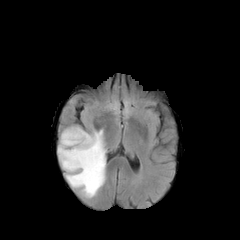
FLAIR MR image.
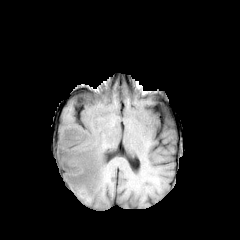
T1-weighted MRI.
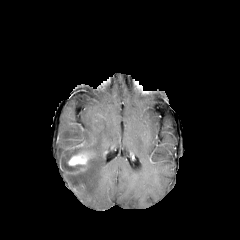
Post-contrast T1-weighted MRI.
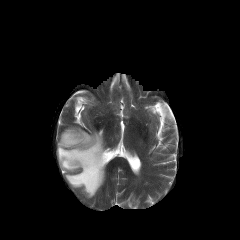
T2-weighted MRI.
Brain | Image size 240x240
{
  "edema": [
    "rect(57, 127, 106, 197)"
  ],
  "enhancing_tumor": [
    "rect(64, 142, 84, 150)",
    "rect(67, 150, 94, 171)"
  ]
}